512x512 px, CT image

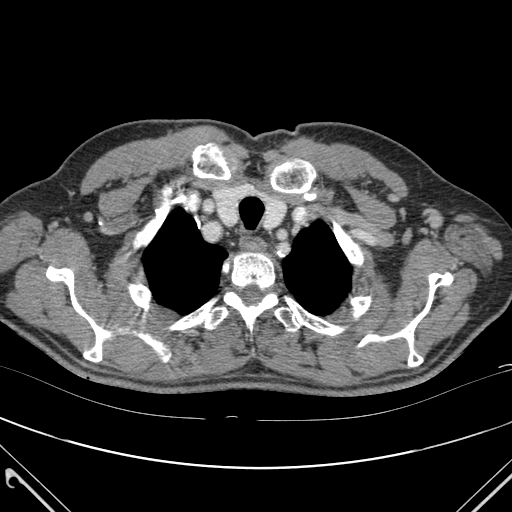

Segmented structures:
- bone: <box>358,273,452,366</box>, <box>232,253,274,287</box>, <box>193,144,230,179</box>, <box>271,162,315,200</box>, <box>224,292,277,330</box>, <box>140,333,168,361</box>, <box>46,266,109,361</box>, <box>275,297,343,335</box>, <box>351,297,370,316</box>, <box>170,301,227,329</box>, <box>129,284,150,309</box>, <box>137,188,177,245</box>, <box>333,222,362,264</box>
- lung: <box>143,208,227,313</box>, <box>283,221,350,315</box>